FLAIR MR image.
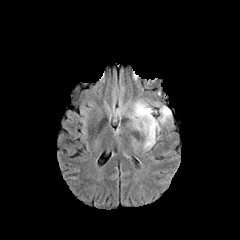
T1-weighted MRI.
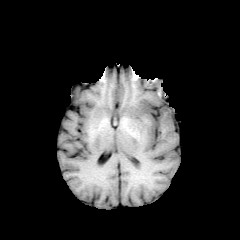
Post-contrast T1-weighted MRI.
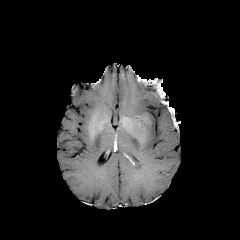
T2-weighted MRI.
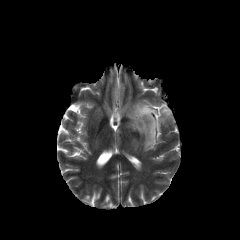
Brain
edema:
  - (126, 99, 172, 152)